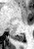 Medial temporal lobe; MR
{"posterior_hippocampus": ["left=11, top=34, right=23, bottom=41"]}